Image width 400 mm, Image size 512x512, CT image

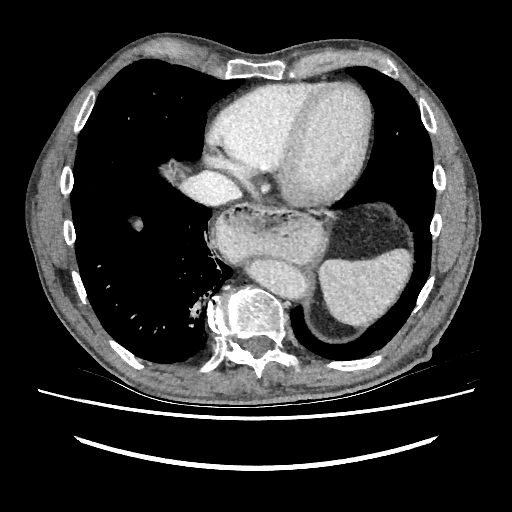

liver: x1=135, y1=220, x2=142, y2=230